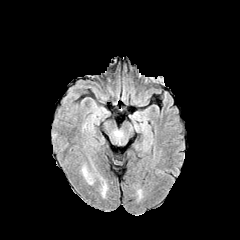
FLAIR magnetic resonance.
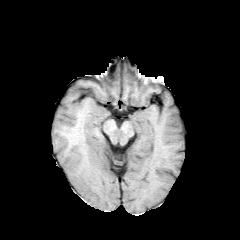
T1-weighted MRI.
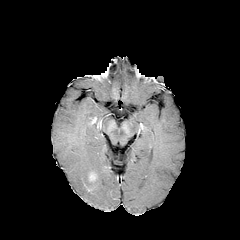
Post-contrast T1-weighted magnetic resonance of the same slice.
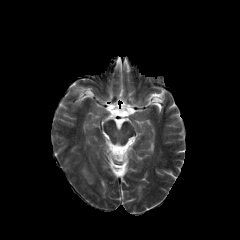
Same slice, T2-weighted MRI.
Brain
{"edema": ["[82, 167, 89, 181]"]}